CT scan slice, Abdomen, Slice 99/155

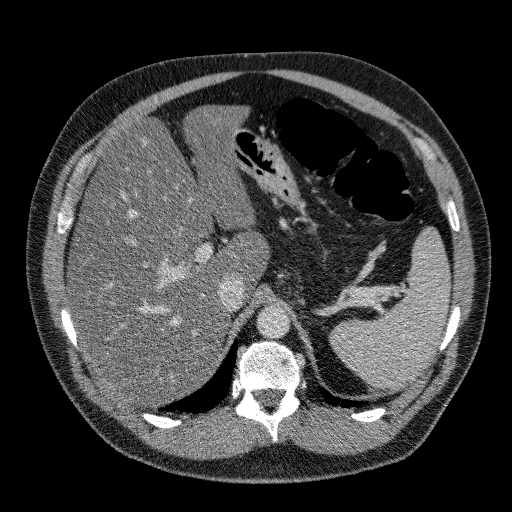 Segmented structures:
• liver: rect(67, 105, 269, 406)